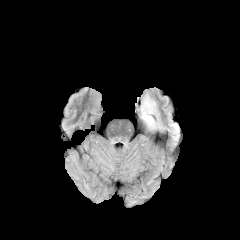
FLAIR magnetic resonance.
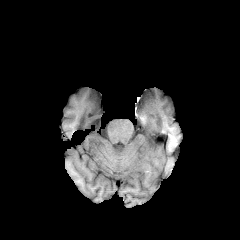
Same slice, T1-weighted MR.
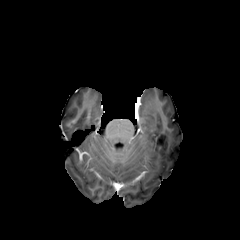
Same slice, post-contrast T1-weighted MR image.
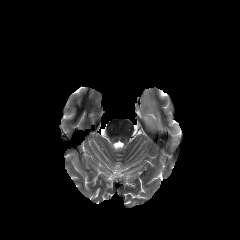
T2-weighted MRI of the same slice.
Head, 240x240
Findings:
- edema: [139,93,159,129]